FLAIR MR.
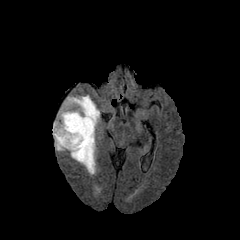
T1-weighted MR.
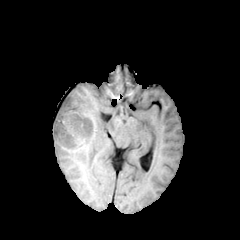
Post-contrast T1-weighted MR.
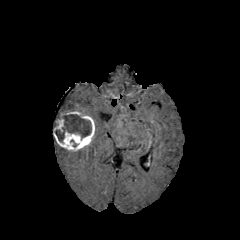
T2-weighted MRI.
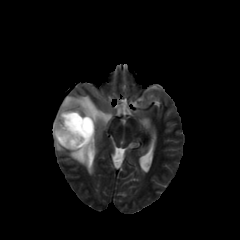
Image size 240x240; Head
enhancing_tumor:
  - (53, 108, 94, 150)
non-enhancing_tumor_core:
  - (55, 113, 91, 143)
  - (61, 97, 75, 111)
edema:
  - (54, 94, 101, 175)